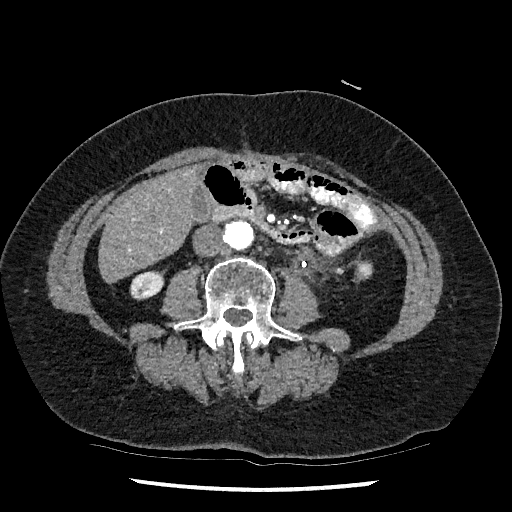
CT

The liver is at {"x1": 99, "y1": 165, "x2": 200, "y2": 283}. 2 kidney regions are bounded by {"x1": 359, "y1": 264, "x2": 370, "y2": 275}, {"x1": 131, "y1": 272, "x2": 162, "y2": 297}.